FLAIR MR.
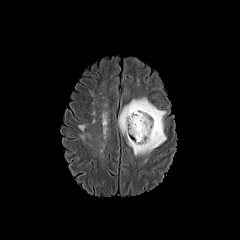
T1-weighted MR image.
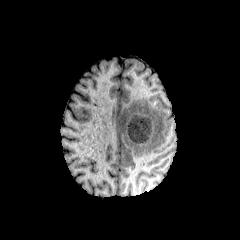
Post-contrast T1-weighted MRI.
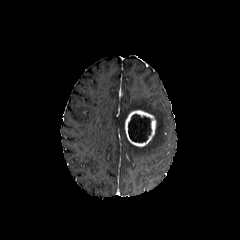
T2-weighted MR image.
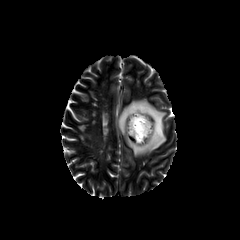
Head
{"edema": ["<box>77,124,86,132</box>", "<box>118,99,165,156</box>"], "non-enhancing_tumor_core": ["<box>128,114,151,143</box>"], "enhancing_tumor": ["<box>124,109,156,147</box>"]}